512x512 px. CT. 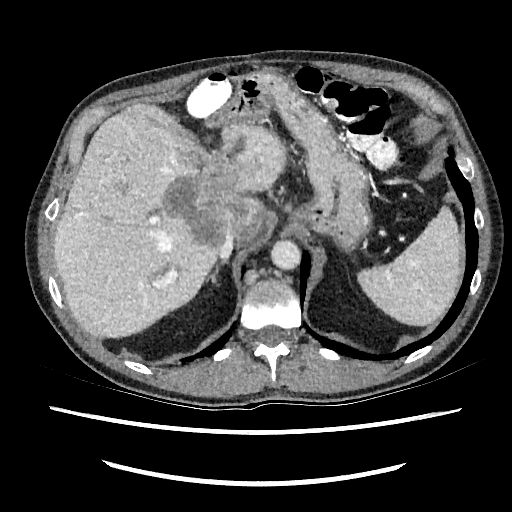 Liver lesion: bounding box x1=163 y1=147 x2=265 y2=247.
Liver: bounding box x1=53 y1=105 x2=287 y2=337.